FLAIR MRI.
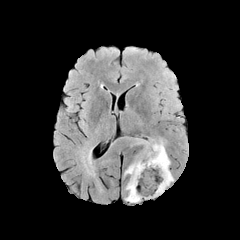
T1-weighted MR.
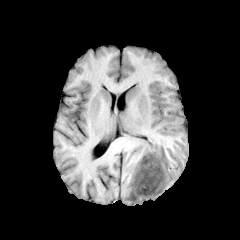
Post-contrast T1-weighted magnetic resonance.
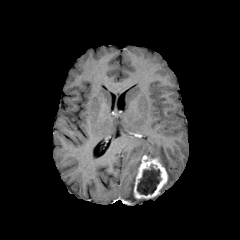
T2-weighted MR image.
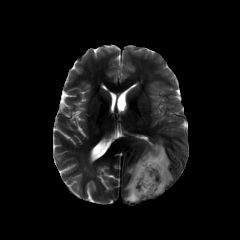
Brain.
Non-enhancing tumor core: (137, 169, 159, 195).
Edema: (142, 140, 173, 193), (125, 160, 142, 202).
Enhancing tumor: (133, 155, 168, 200).